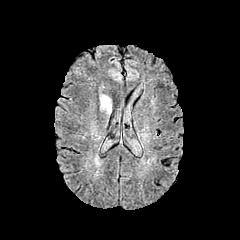
FLAIR MR.
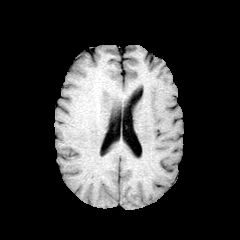
T1-weighted MRI.
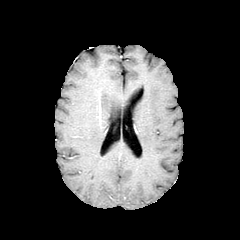
Post-contrast T1-weighted MR of the same slice.
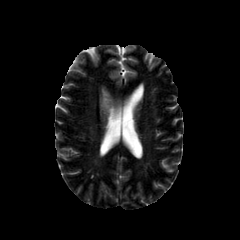
Same slice, T2-weighted magnetic resonance.
Brain
The edema lies within x1=101 y1=95 x2=111 y2=116.